Slice 26/37, MR image
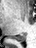 posterior_hippocampus:
  - region(10, 35, 25, 41)